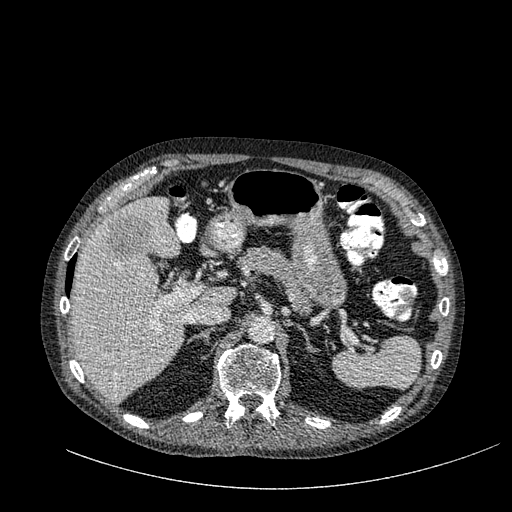 Abdomen | CT | Image size 512x512
- liver: x1=70, y1=199, x2=234, y2=402
- liver lesion: x1=104, y1=212, x2=152, y2=262